MRI slice. Image width 38 mm. Slice 15 of 31.
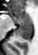
The anterior hippocampus is at {"x1": 12, "y1": 11, "x2": 31, "y2": 24}. The posterior hippocampus is bounded by {"x1": 17, "y1": 25, "x2": 31, "y2": 39}.